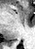 Image size 35x49; MRI slice
The posterior hippocampus appears at bbox(15, 40, 19, 40).